Abdomen; CT image; Slice 358 of 751

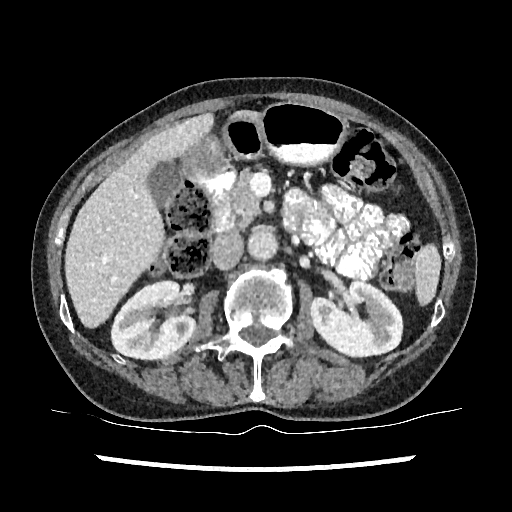

Liver: (left=231, top=112, right=257, bottom=119), (left=65, top=114, right=212, bottom=327).
Kidney: (left=112, top=280, right=194, bottom=358), (left=311, top=281, right=401, bottom=355).